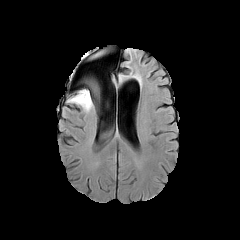
FLAIR MR image.
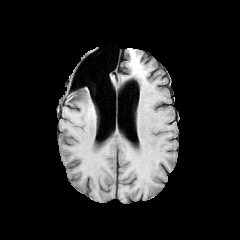
T1-weighted MR image.
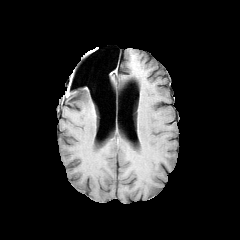
Post-contrast T1-weighted MRI.
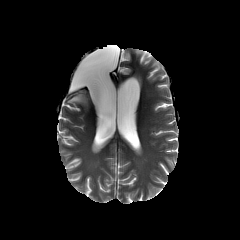
Same slice, T2-weighted MR image.
Brain, Image size 240x240
The edema is located at box=[67, 89, 93, 112].